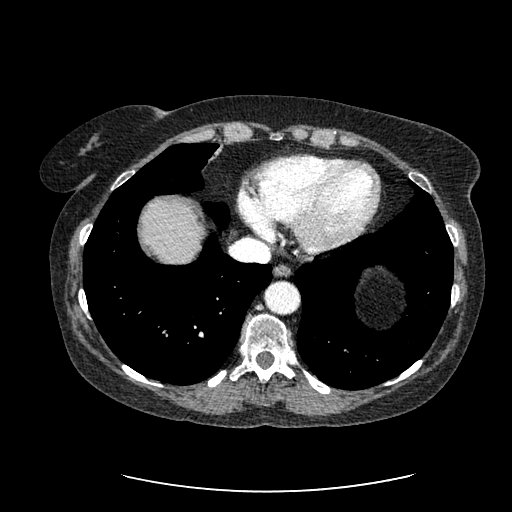

CT image
{"liver": ["<bbox>140, 200, 204, 263</bbox>"]}